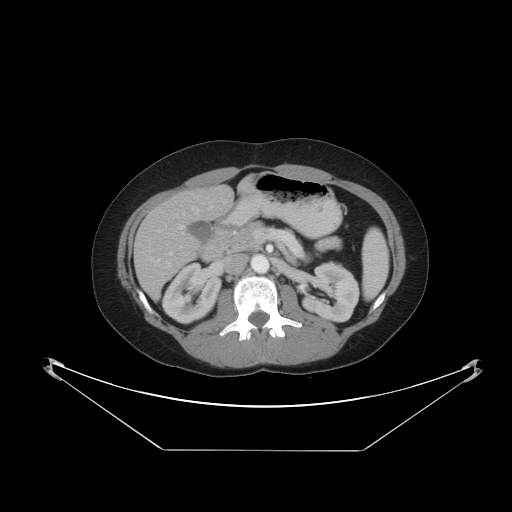
CT scan slice | 512x512 px
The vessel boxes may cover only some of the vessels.
Findings:
• hepatic vessel: bbox(157, 230, 160, 231); bbox(150, 257, 159, 261); bbox(179, 225, 184, 233); bbox(169, 252, 172, 254); bbox(180, 246, 181, 247); bbox(166, 262, 170, 265); bbox(192, 207, 198, 213); bbox(209, 206, 212, 208); bbox(182, 210, 184, 213)